512x512, CT image

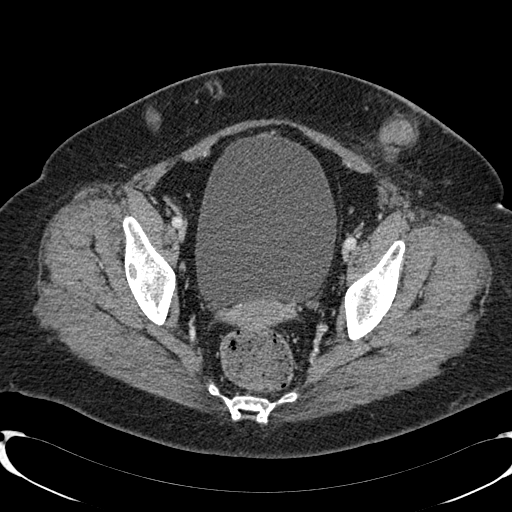
The urinary bladder lies within (left=195, top=134, right=336, bottom=305).